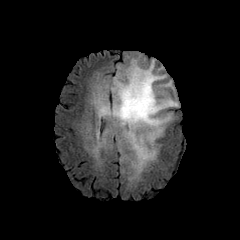
FLAIR MR.
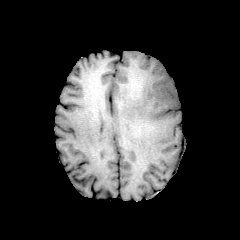
T1-weighted magnetic resonance.
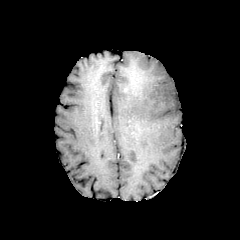
Post-contrast T1-weighted MR image.
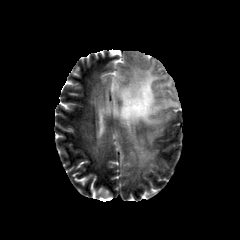
Same slice, T2-weighted MR image.
240x240 px. Brain.
2 non-enhancing tumor core regions are bounded by <box>123,63,149,95</box>, <box>127,119,139,139</box>. The edema is bounded by <box>96,59,177,168</box>.